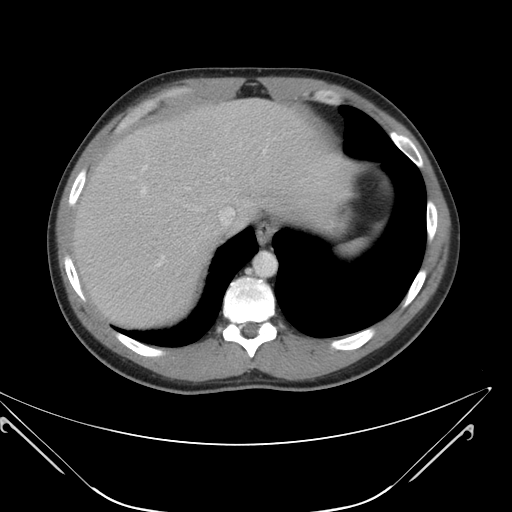

CT; Liver
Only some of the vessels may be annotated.
hepatic_vessel:
  - <bbox>141, 188, 145, 195</bbox>
  - <bbox>186, 187, 189, 189</bbox>
  - <bbox>143, 165, 146, 169</bbox>
  - <bbox>157, 255, 163, 265</bbox>
  - <bbox>219, 208, 234, 225</bbox>